FLAIR MR.
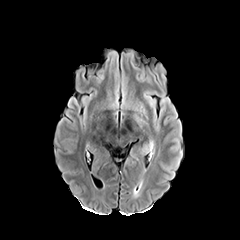
T1-weighted magnetic resonance.
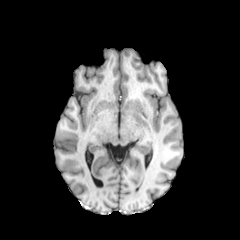
Post-contrast T1-weighted MR.
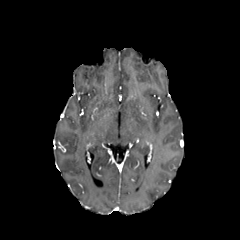
T2-weighted MRI.
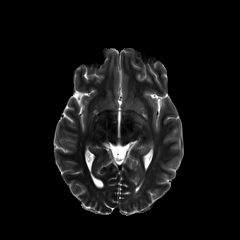
240x240 | Brain
edema: 138 144 149 154, 143 93 156 129, 121 83 147 129